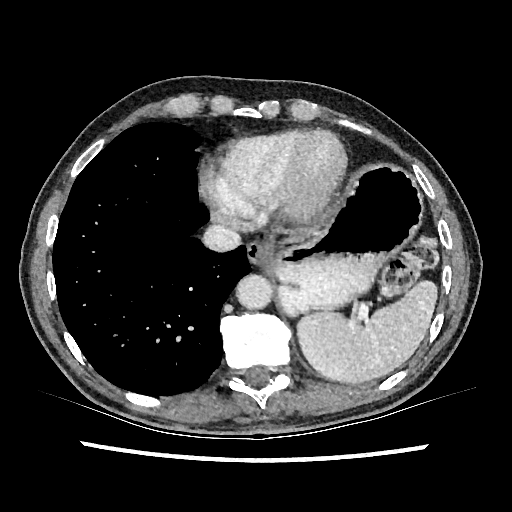

CT slice | 512x512 px
The liver appears at x1=277 y1=235 x2=304 y2=245.